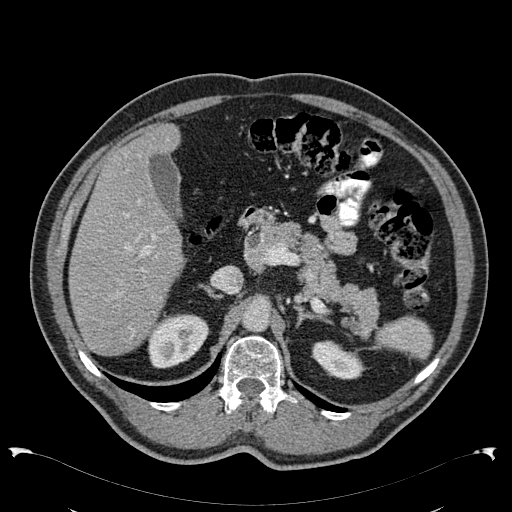

CT | 512x512 px
Liver at (x1=69, y1=124, x2=183, y2=355).
Kidney at (x1=312, y1=340, x2=364, y2=378), (x1=144, y1=314, x2=208, y2=367).